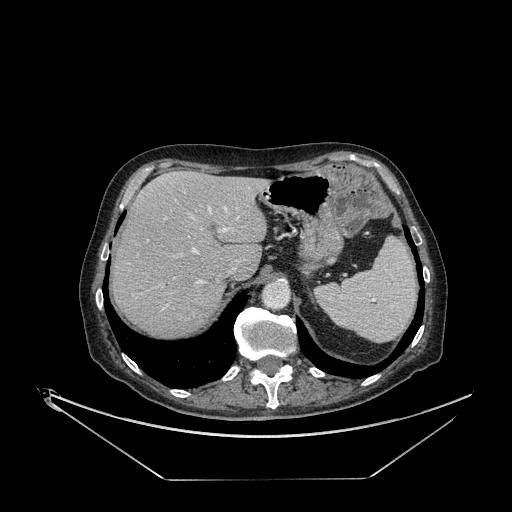 512x512, CT scan slice, Liver
The liver lies within region(112, 170, 270, 337).